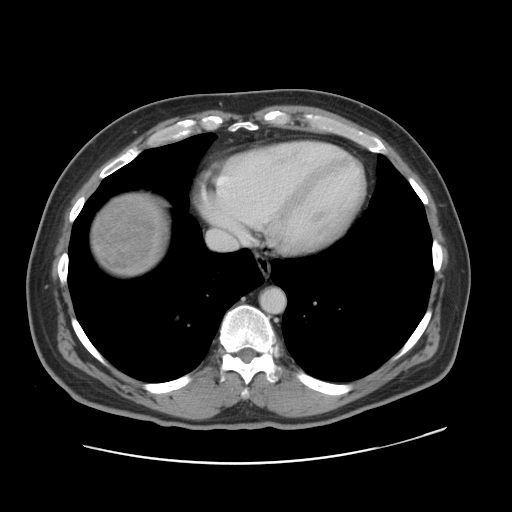
Liver; 512x512; CT image
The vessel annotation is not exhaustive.
The liver tumor lies within left=93, top=198, right=157, bottom=269.